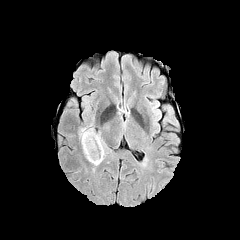
FLAIR magnetic resonance.
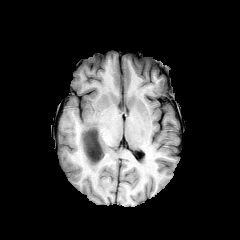
T1-weighted magnetic resonance.
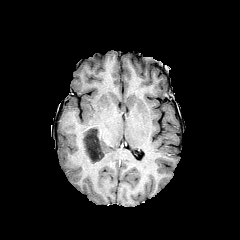
Same slice, post-contrast T1-weighted MR image.
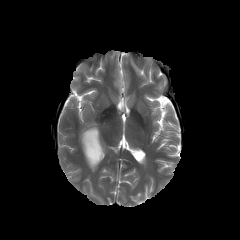
T2-weighted MRI of the same slice.
Head
non-enhancing tumor core: [x1=84, y1=128, x2=101, y2=161] | edema: [x1=79, y1=123, x2=108, y2=171]